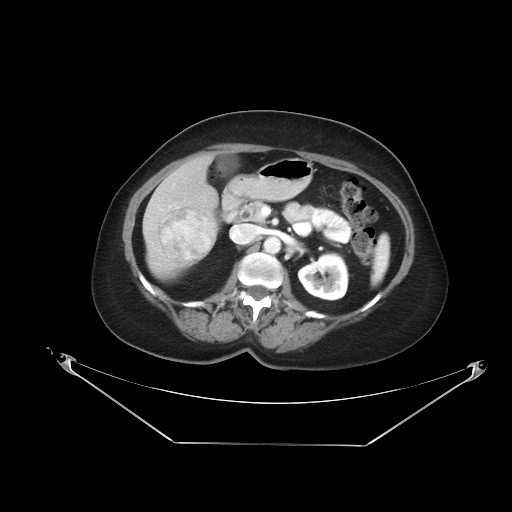

CT | Abdomen

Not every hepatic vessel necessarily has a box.
The liver tumor is located at <bbox>160, 207, 216, 263</bbox>. 3 hepatic vessel regions appear at <bbox>153, 228, 155, 229</bbox>, <bbox>175, 206, 178, 208</bbox>, <bbox>237, 228, 257, 242</bbox>.